Field of view 240 mm wide, 1.00 mm slice spacing | Brain | Image size 240x240
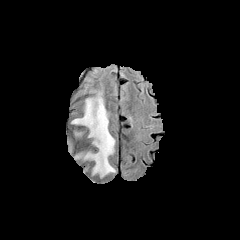
FLAIR MRI.
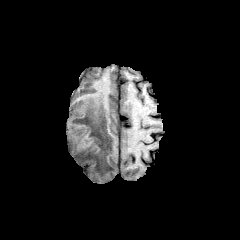
Same slice, T1-weighted magnetic resonance.
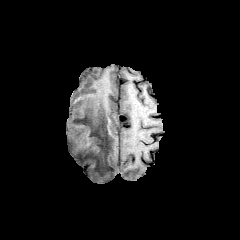
Same slice, post-contrast T1-weighted MR image.
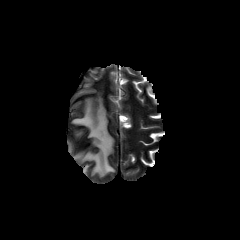
T2-weighted MR.
Edema = [72,95,114,176].